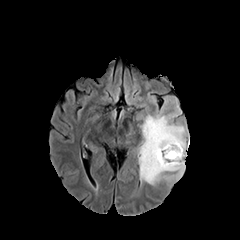
FLAIR MR.
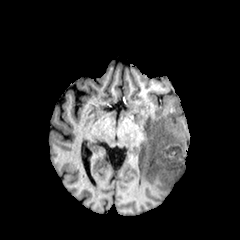
T1-weighted MR.
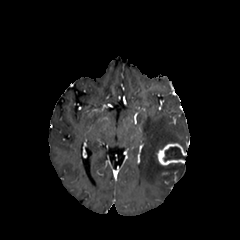
Post-contrast T1-weighted MR image of the same slice.
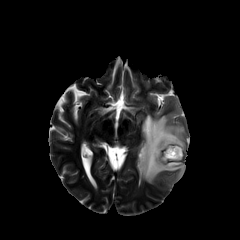
T2-weighted magnetic resonance.
The enhancing tumor is at <box>157,143,186,164</box>. The edema is at <box>139,114,189,184</box>. The non-enhancing tumor core is located at <box>164,146,185,161</box>.